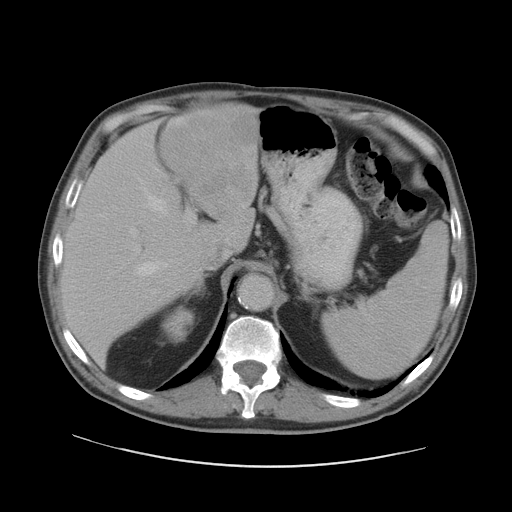
CT slice | Abdomen

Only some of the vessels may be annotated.
{"hepatic_vessel": ["[x1=143, y1=255, x2=145, y2=256]", "[x1=147, y1=195, x2=166, y2=214]", "[x1=136, y1=259, x2=159, y2=275]", "[x1=153, y1=233, x2=161, y2=240]", "[x1=113, y1=212, x2=114, y2=215]", "[x1=164, y1=263, x2=166, y2=266]", "[x1=150, y1=289, x2=155, y2=293]", "[x1=141, y1=188, x2=147, y2=194]", "[x1=113, y1=206, x2=114, y2=210]", "[x1=183, y1=215, x2=192, y2=222]", "[x1=169, y1=260, x2=171, y2=261]", "[x1=134, y1=245, x2=139, y2=252]", "[x1=130, y1=228, x2=136, y2=236]"], "liver_tumor": ["[x1=160, y1=105, x2=258, y2=218]"]}